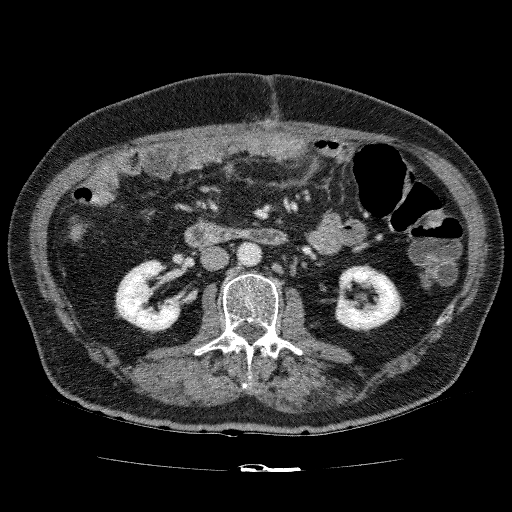 Computed tomography
{
  "kidney": [
    "116, 260, 181, 331",
    "336, 266, 400, 330"
  ],
  "liver": [
    "69, 222, 84, 242"
  ]
}